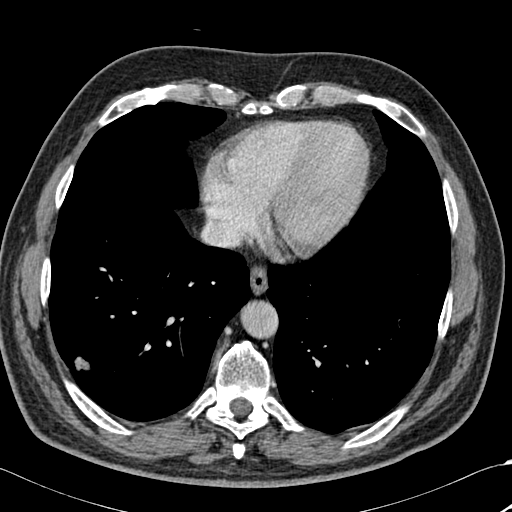
512x512; Computed tomography

Lung: bounding box (48,102,251,421), (266,109,450,434).
Bone: bounding box (243,103,271,113), (66,381,130,434), (188,341,302,438), (233,444,244,458), (276,87,294,105), (40,259,50,302), (99,85,184,124), (344,408,405,447), (438,294,452,336), (361,96,424,135), (55,167,72,207), (443,181,457,230).